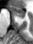 Medial temporal lobe; MRI slice
<segmentation>
  <anterior_hippocampus>{"x1": 10, "y1": 5, "x2": 25, "y2": 17}</anterior_hippocampus>
</segmentation>